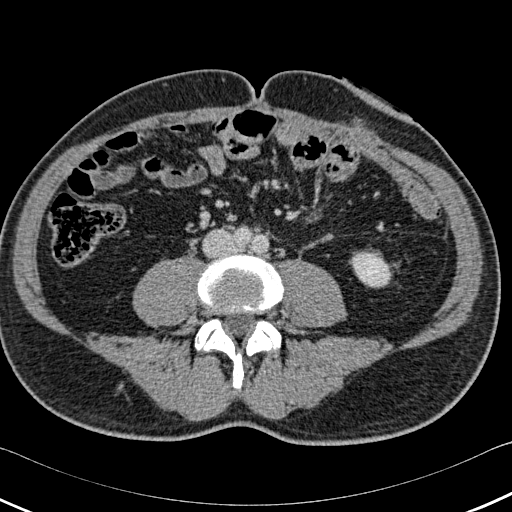

Computed tomography. Abdomen. kidney:
  - [x1=353, y1=253, x2=389, y2=286]
bone:
  - [x1=246, y1=321, x2=280, y2=355]
  - [x1=197, y1=255, x2=283, y2=311]
  - [x1=195, y1=319, x2=243, y2=388]